Chest | Computed tomography | Slice index 309 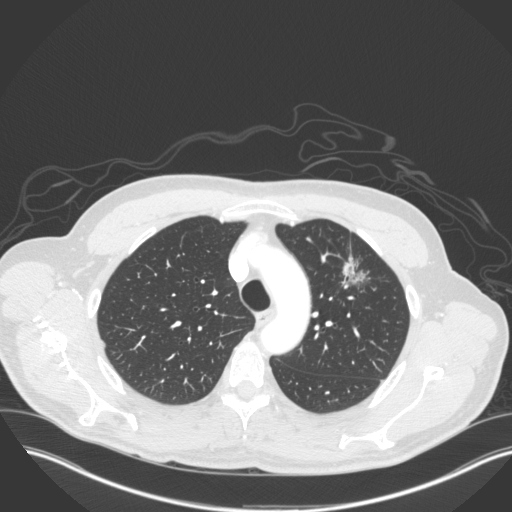

Annotated regions:
* lung tumor: 339,254,370,289